Computed tomography 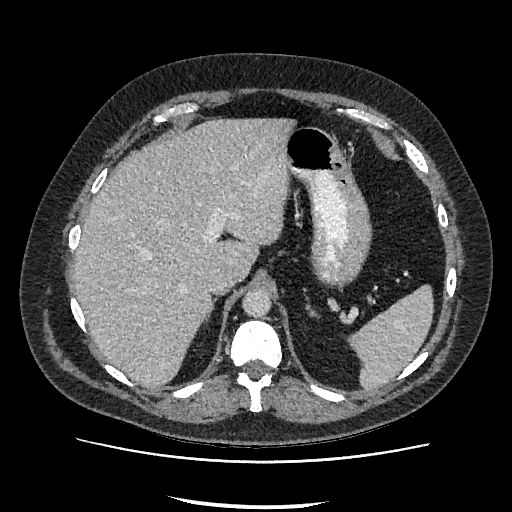 Liver: (x1=76, y1=119, x2=293, y2=386).